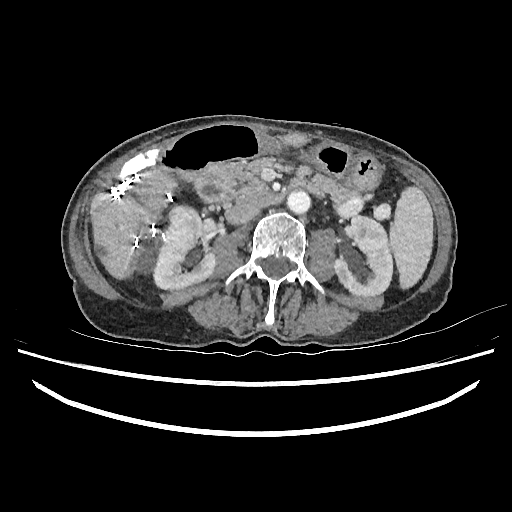
CT image
2 kidney regions are located at bbox=[154, 207, 224, 289]; bbox=[334, 215, 392, 296]. 2 liver regions are located at bbox=[91, 170, 176, 278]; bbox=[283, 133, 307, 147]. The hepatic lesion is located at bbox=[138, 244, 154, 272].